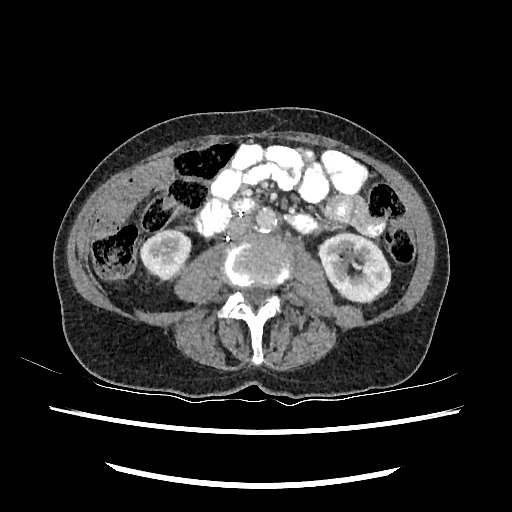
Abdomen. CT scan slice.

Kidney — 141:231:190:278, 320:233:390:301.